CT
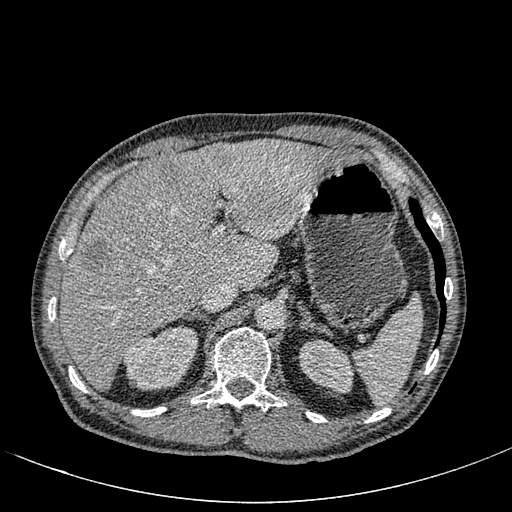 <segmentation>
  <liver_lesion>(212, 143, 232, 163), (81, 237, 109, 271), (156, 160, 181, 183), (221, 235, 235, 250)</liver_lesion>
  <liver>(59, 139, 359, 391)</liver>
  <kidney>(299, 340, 353, 392), (122, 326, 197, 389)</kidney>
</segmentation>